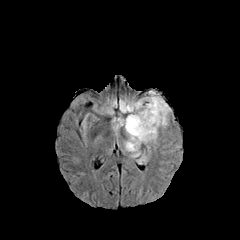
FLAIR MRI.
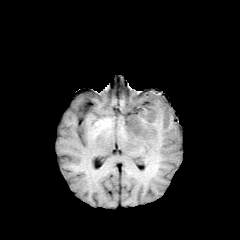
T1-weighted MR image.
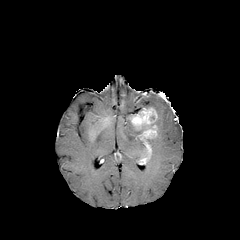
Post-contrast T1-weighted MR image.
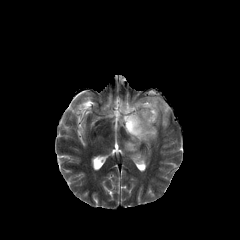
T2-weighted MR image.
- enhancing tumor: (x1=139, y1=142, x2=151, y2=164), (x1=141, y1=129, x2=156, y2=139), (x1=131, y1=108, x2=156, y2=127)
- edema: (x1=111, y1=113, x2=145, y2=162), (x1=119, y1=90, x2=172, y2=145)
- non-enhancing tumor core: (x1=126, y1=114, x2=156, y2=138)